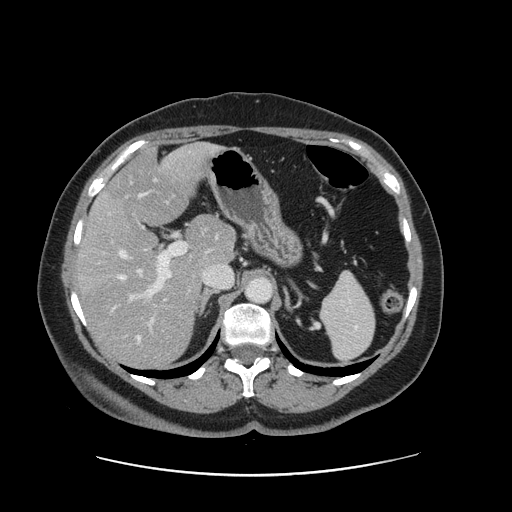 CT | Liver
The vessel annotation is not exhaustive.
<segmentation>
  <hepatic_vessel>(left=138, top=269, right=142, bottom=275), (left=112, top=307, right=114, bottom=310), (left=129, top=294, right=135, bottom=300), (left=146, top=248, right=148, bottom=249), (left=120, top=250, right=126, bottom=257), (left=119, top=275, right=125, bottom=279), (left=149, top=319, right=153, bottom=329), (left=146, top=285, right=158, bottom=296), (left=137, top=336, right=140, bottom=342)</hepatic_vessel>
</segmentation>